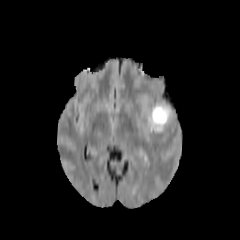
FLAIR MRI.
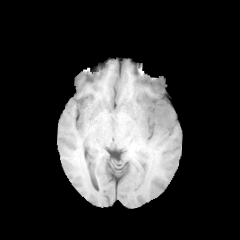
T1-weighted MR image.
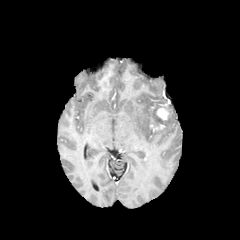
Same slice, post-contrast T1-weighted magnetic resonance.
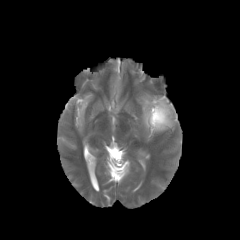
Same slice, T2-weighted MR.
Brain
Enhancing tumor at rect(157, 106, 171, 120).
Edema at rect(143, 98, 177, 140).